FLAIR MR.
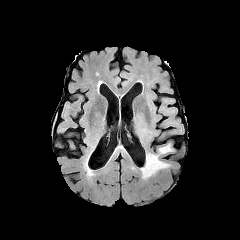
T1-weighted MRI.
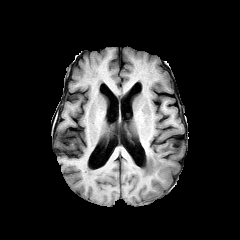
Post-contrast T1-weighted MRI.
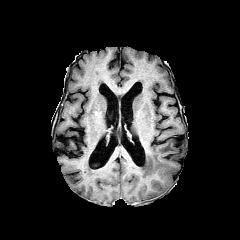
T2-weighted MR image.
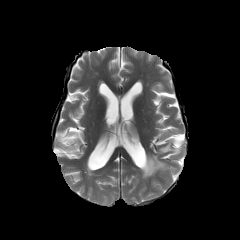
Brain
edema:
  - left=140, top=143, right=176, bottom=178